Slice 36 of 66; 512x512; Abdomen; CT scan slice; Field of view 486 mm wide, 5.00 mm slice spacing

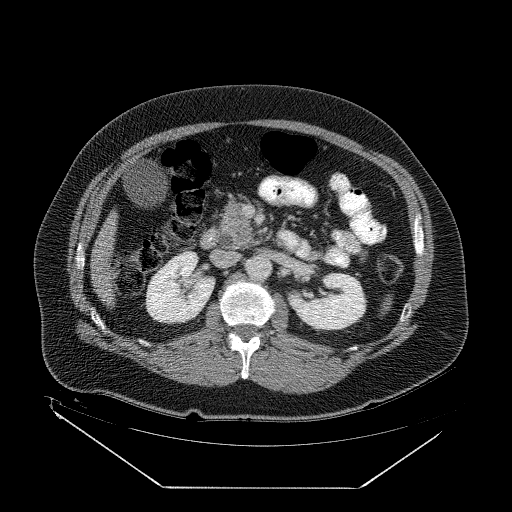

Pancreatic tumor = rect(221, 220, 237, 234).
Pancreas = rect(219, 201, 254, 248).